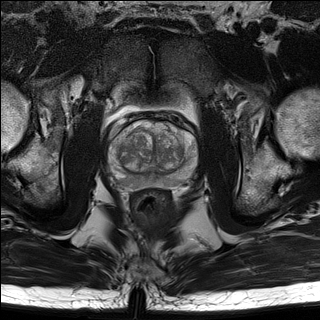
T2-weighted MR image.
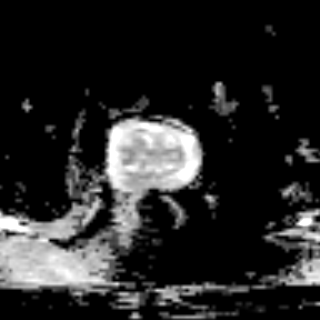
ADC MR.
Prostate, Image size 320x320
{"prostate_transition_zone": ["l=117, t=121, r=182, b=174"], "prostate_peripheral_zone": ["l=110, t=121, r=196, b=188"]}